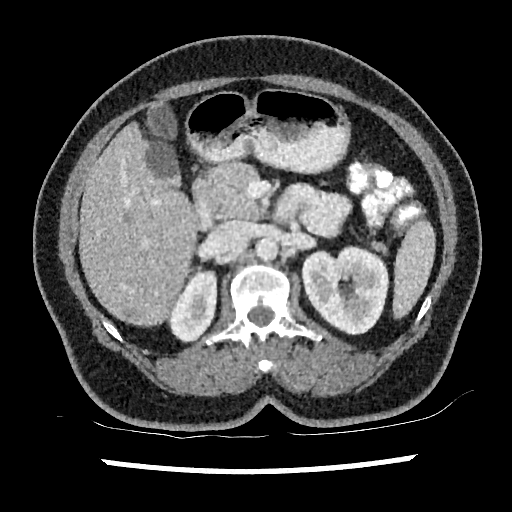
CT slice, Liver, Image size 512x512
Kidney: (left=170, top=273, right=216, bottom=340), (left=298, top=247, right=387, bottom=333).
Liver lesion: (left=146, top=142, right=178, bottom=178).
Liver: (left=79, top=123, right=195, bottom=324).